Computed tomography; Abdomen
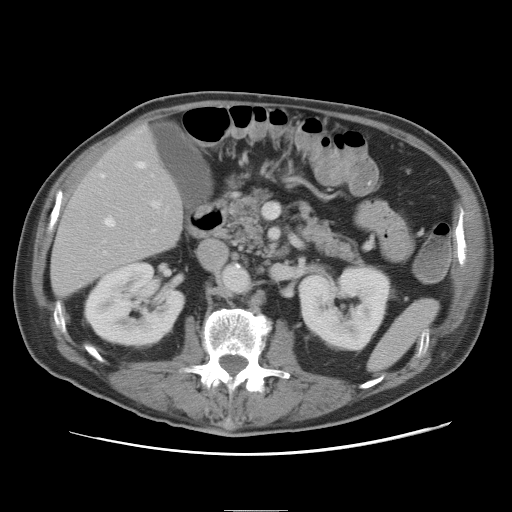
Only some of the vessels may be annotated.
Findings:
- hepatic vessel: 104 252 106 254, 143 126 147 130, 137 163 144 167, 105 219 115 225, 153 202 159 207, 101 174 104 177, 153 230 154 231